FLAIR magnetic resonance.
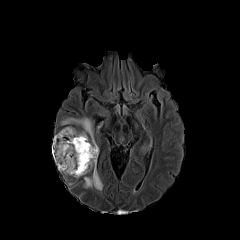
T1-weighted MR image.
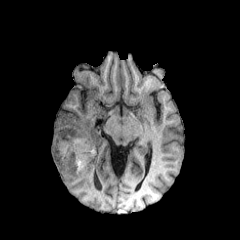
Post-contrast T1-weighted MR image.
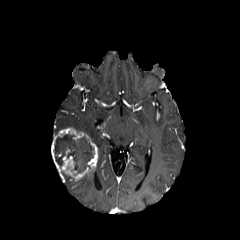
T2-weighted MR image.
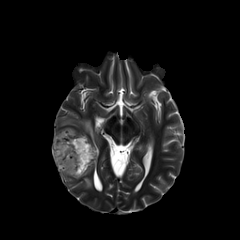
Brain
* enhancing tumor: 52, 127, 98, 180
* edema: 61, 118, 93, 138; 84, 170, 102, 192
* non-enhancing tumor core: 53, 132, 94, 174